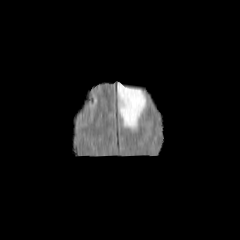
FLAIR MR.
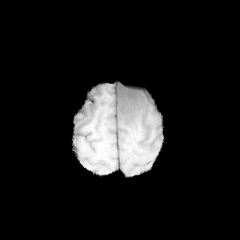
T1-weighted magnetic resonance.
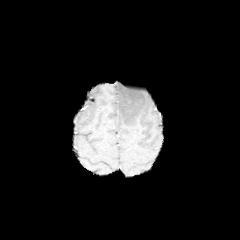
Post-contrast T1-weighted MR image of the same slice.
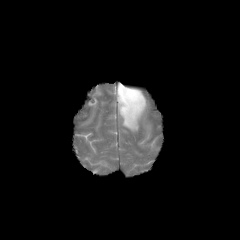
Same slice, T2-weighted MR.
Head
Edema at l=117, t=82, r=146, b=130.